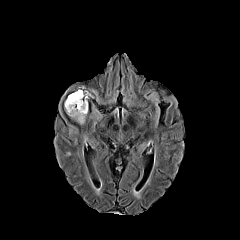
FLAIR MRI.
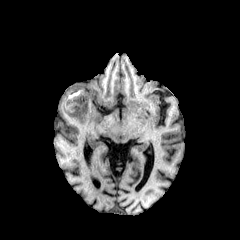
T1-weighted MRI.
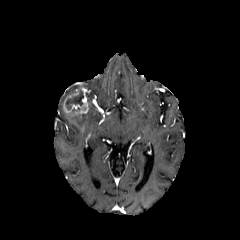
Post-contrast T1-weighted MR image.
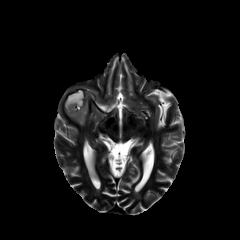
T2-weighted MR image of the same slice.
Brain
The edema is at 71 114 86 125. The non-enhancing tumor core is located at 66 92 83 105. The enhancing tumor is at 63 87 90 118.